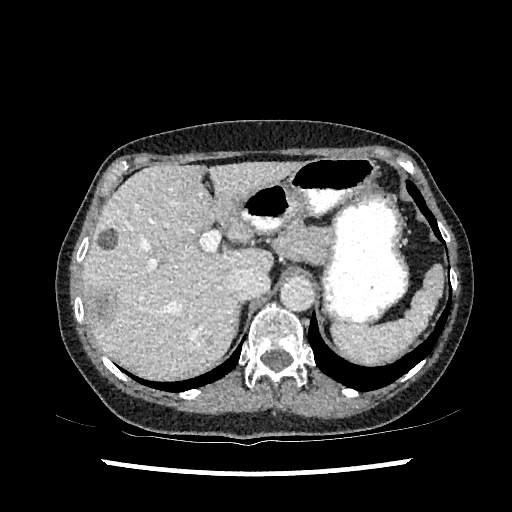

CT
2 hepatic lesion regions appear at x1=97, y1=228, x2=118, y2=250; x1=85, y1=285, x2=116, y2=325. The liver appears at x1=84, y1=162, x2=295, y2=377.